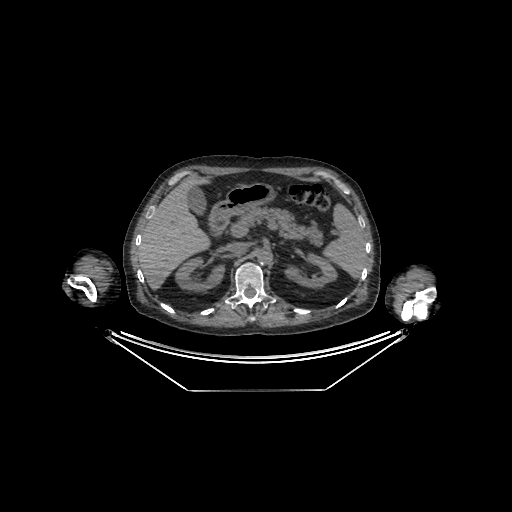 CT
{"liver": ["x1=136, y1=176, x2=209, y2=288"], "kidney": ["x1=285, y1=253, x2=337, y2=288", "x1=175, y1=257, x2=224, y2=291"]}